Image size 512x512; Slice index 125; Abdomen; CT slice

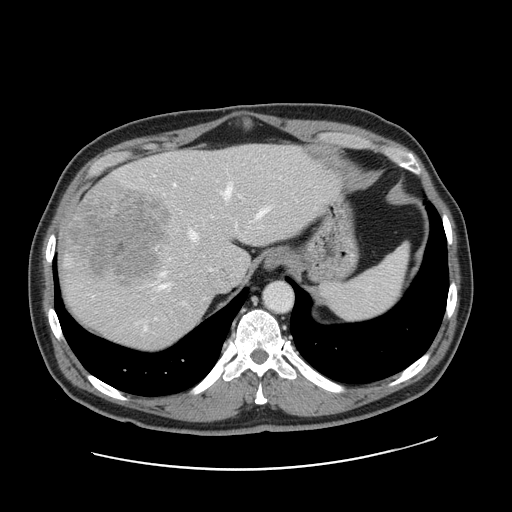 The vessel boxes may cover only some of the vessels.
<segmentation>
  <hepatic_vessel>155:317:156:319, 182:301:187:305, 188:230:197:238, 142:319:148:329, 236:222:237:227, 247:256:248:258, 211:215:212:216, 257:207:267:216, 219:184:231:198, 174:183:175:184</hepatic_vessel>
  <liver_tumor>67:179:170:289</liver_tumor>
</segmentation>